Head. Slice index 101.
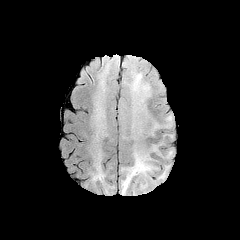
FLAIR MR.
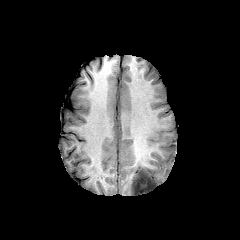
Same slice, T1-weighted MRI.
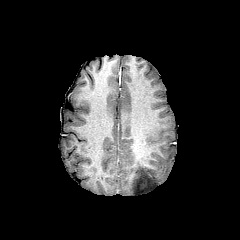
Same slice, post-contrast T1-weighted magnetic resonance.
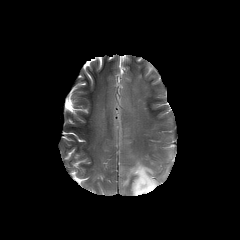
T2-weighted MR image of the same slice.
- edema: (left=121, top=155, right=155, bottom=193)
- non-enhancing tumor core: (left=133, top=166, right=155, bottom=191)